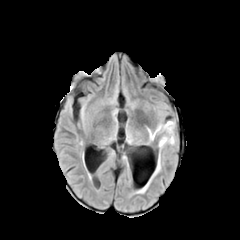
FLAIR MRI.
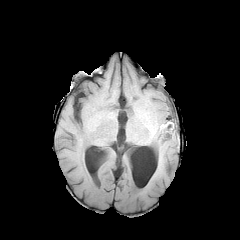
Same slice, T1-weighted MR.
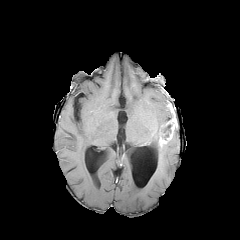
Post-contrast T1-weighted MR of the same slice.
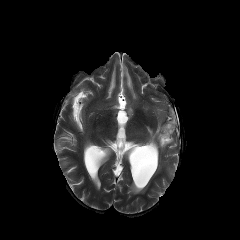
T2-weighted MR image.
non-enhancing_tumor_core:
  - 159:121:173:139
edema:
  - 145:124:161:144
  - 154:145:161:175
enhancing_tumor:
  - 159:132:171:145